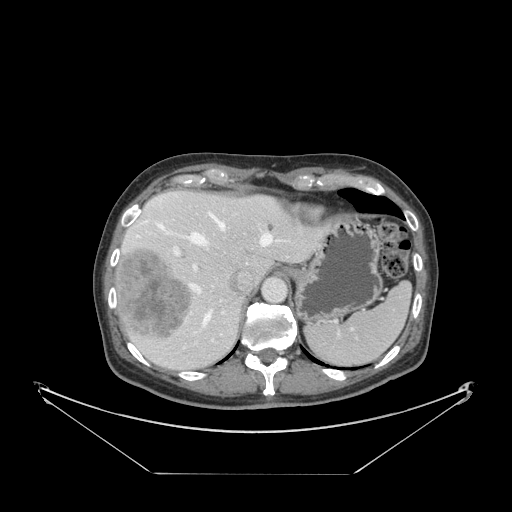
CT image; 512x512 px

The spleen appears at box=[305, 282, 411, 367].